Computed tomography, 512x512 px, Image width 400 mm
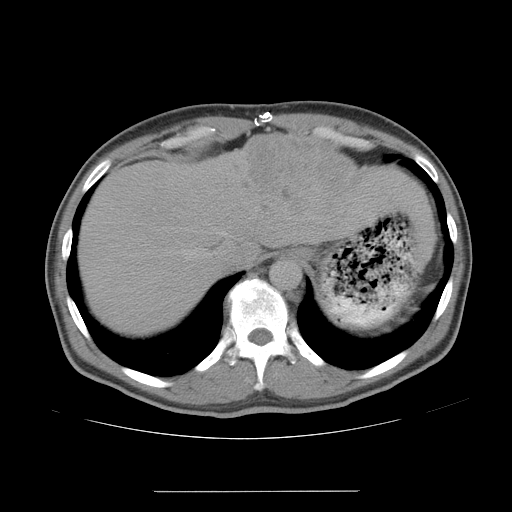 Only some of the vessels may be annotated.
The liver tumor is located at (241,134,360,235). 7 hepatic vessel regions appear at (220,231,225,235), (204,223,206,224), (252,215,255,218), (146,251,148,253), (153,208,155,209), (174,248,216,257), (186,258,189,260).